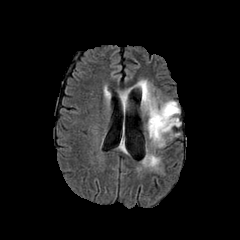
FLAIR MR.
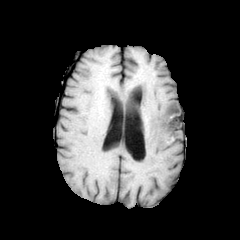
T1-weighted magnetic resonance of the same slice.
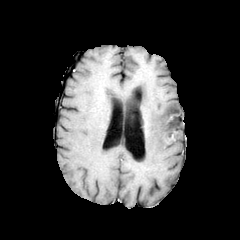
Post-contrast T1-weighted MR image of the same slice.
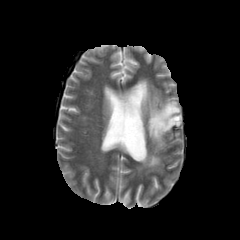
T2-weighted MR image of the same slice.
Edema = <bbox>133, 79, 181, 148</bbox>, <bbox>142, 149, 160, 169</bbox>, <bbox>119, 87, 132, 112</bbox>.
Non-enhancing tumor core = <bbox>165, 104, 177, 117</bbox>, <bbox>168, 117, 178, 123</bbox>.